Slice 39/155. Brain. Image size 240x240.
FLAIR MR.
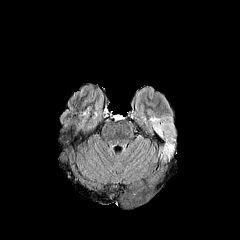
T1-weighted MR.
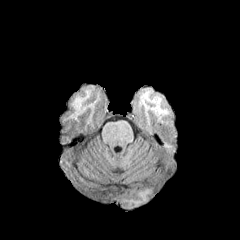
Post-contrast T1-weighted MR image.
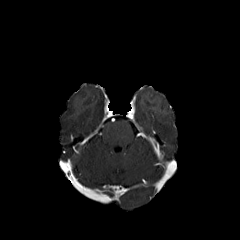
T2-weighted MRI.
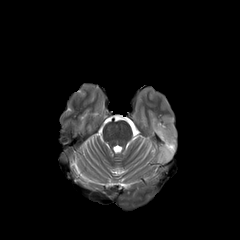
Edema = 153, 118, 175, 161.